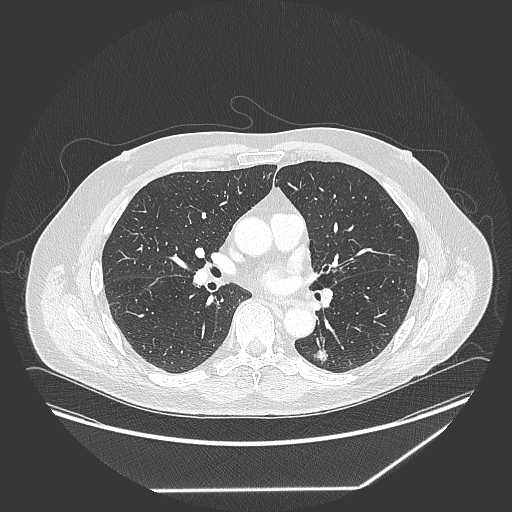 Lung. CT.

<segmentation>
  <lung_tumor>{"x1": 314, "y1": 349, "x2": 329, "y2": 363}</lung_tumor>
</segmentation>